FLAIR MR image.
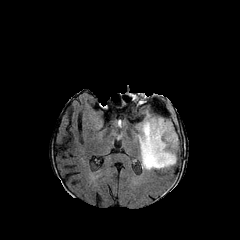
T1-weighted MR.
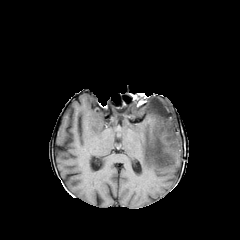
Post-contrast T1-weighted magnetic resonance.
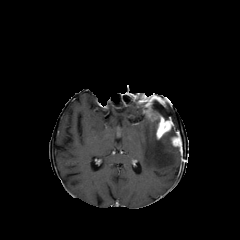
T2-weighted magnetic resonance.
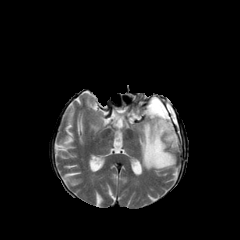
non-enhancing_tumor_core:
  - box(145, 115, 158, 137)
  - box(143, 94, 174, 123)
  - box(160, 126, 181, 151)
edema:
  - box(137, 118, 177, 171)
enhancing_tumor:
  - box(170, 134, 179, 146)
  - box(145, 107, 173, 139)